FLAIR MRI.
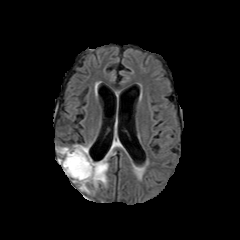
T1-weighted MR image.
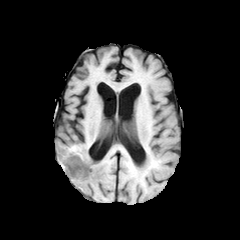
Post-contrast T1-weighted MR.
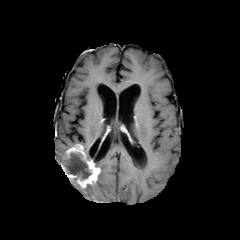
T2-weighted MR.
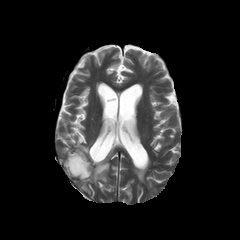
240x240 px; Brain
3 edema regions appear at (136, 168, 143, 177), (59, 146, 71, 163), (80, 153, 112, 192). The non-enhancing tumor core lies within (62, 152, 91, 181). The enhancing tumor lies within (66, 144, 100, 187).